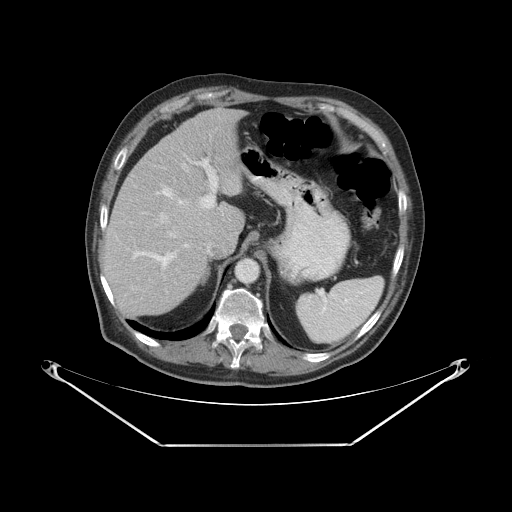

Liver. CT slice. Image size 512x512. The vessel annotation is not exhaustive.
hepatic vessel: (left=192, top=162, right=195, bottom=162), (left=181, top=163, right=188, bottom=171), (left=167, top=232, right=175, bottom=237), (left=155, top=184, right=189, bottom=214), (left=183, top=244, right=188, bottom=246), (left=133, top=250, right=176, bottom=269), (left=160, top=213, right=168, bottom=222)